Computed tomography, Abdomen

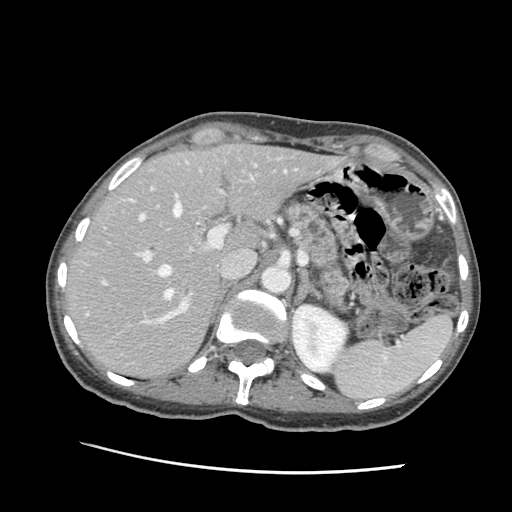 pancreas: left=288, top=203, right=347, bottom=313